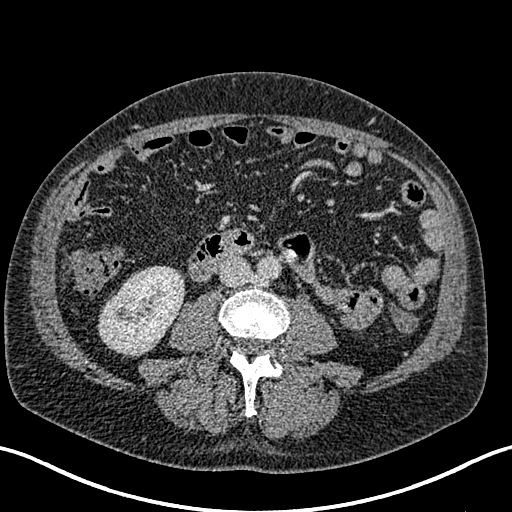 CT scan slice
The kidney is bounded by bbox(99, 266, 183, 354).